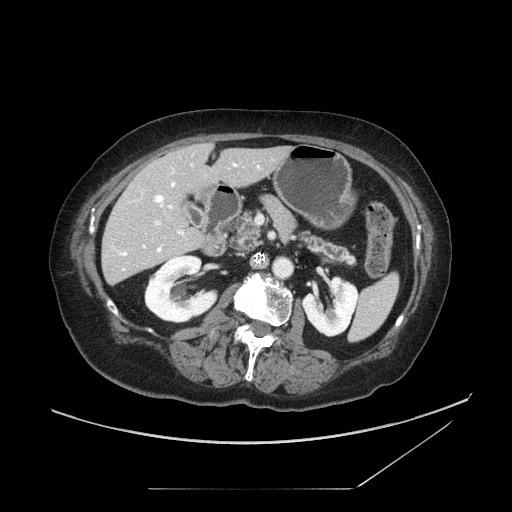

CT image, Image size 512x512

Pancreas — (left=300, top=231, right=355, bottom=265), (left=244, top=232, right=260, bottom=248), (left=222, top=212, right=257, bottom=238).
Pancreatic tumor — (left=238, top=222, right=259, bottom=244).